CT slice, Abdomen, Slice 28 of 45 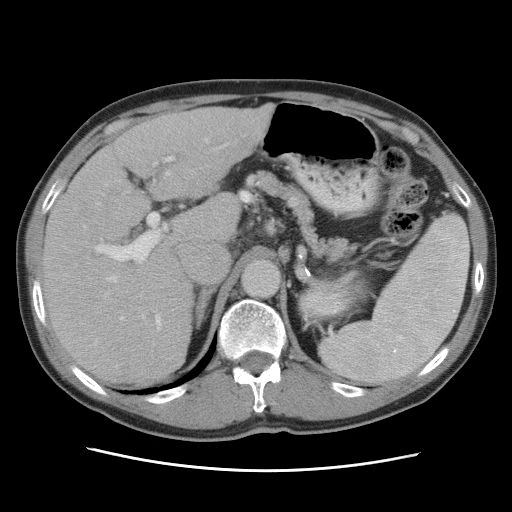

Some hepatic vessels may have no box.
<segmentation>
  <hepatic_vessel>bbox(153, 162, 156, 165); bbox(103, 292, 109, 297); bbox(213, 143, 228, 152); bbox(83, 225, 86, 230); bbox(96, 203, 99, 205); bbox(155, 315, 160, 330); bbox(97, 213, 159, 262); bbox(120, 318, 123, 319); bbox(204, 139, 208, 142); bbox(164, 225, 166, 228); bbox(106, 276, 116, 282); bbox(164, 157, 173, 161)</hepatic_vessel>
</segmentation>